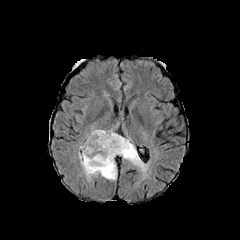
FLAIR MR image.
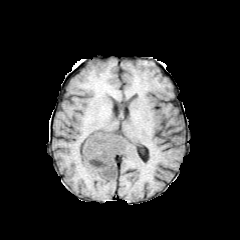
T1-weighted MR image.
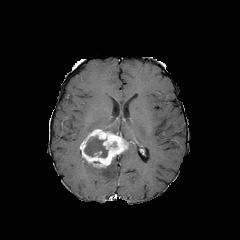
Post-contrast T1-weighted magnetic resonance of the same slice.
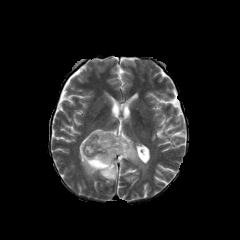
T2-weighted MRI.
Head, 240x240
enhancing tumor: 79, 129, 132, 168 | non-enhancing tumor core: 85, 136, 107, 157 | edema: 103, 122, 118, 132; 78, 149, 117, 180; 120, 143, 147, 171